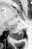

MRI slice
Posterior hippocampus = (left=10, top=31, right=23, bottom=40).